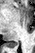

MR. Medial temporal lobe. 35x53 px.
{
  "posterior_hippocampus": [
    "x1=11, y1=42, x2=18, y2=45"
  ]
}